CT slice.
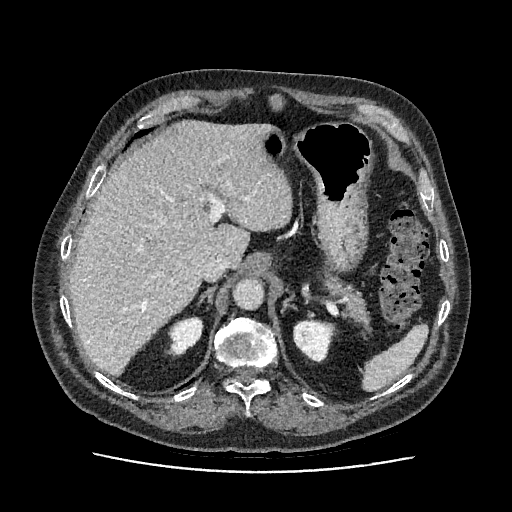

Liver: region(70, 120, 291, 375).
Kidney: region(172, 319, 201, 353); region(294, 321, 330, 360).